FLAIR MR image.
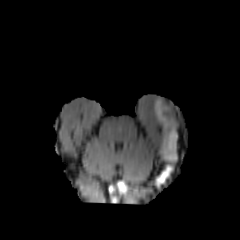
T1-weighted MRI.
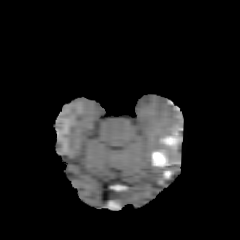
Post-contrast T1-weighted magnetic resonance.
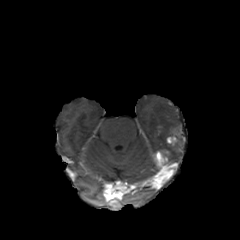
T2-weighted MR image.
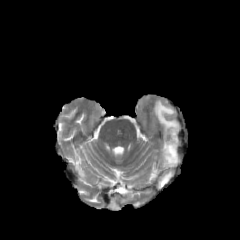
Head.
Edema — left=153, top=99, right=181, bottom=164.
Enhancing tumor — left=156, top=150, right=167, bottom=164; left=166, top=130, right=182, bottom=145.
Non-enhancing tumor core — left=175, top=135, right=181, bottom=145.